FLAIR MR image.
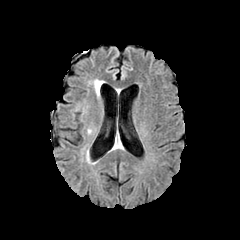
T1-weighted MR image.
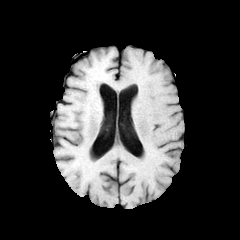
Post-contrast T1-weighted MR.
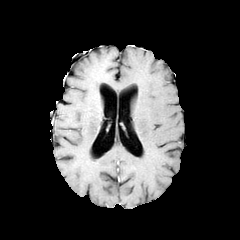
T2-weighted MRI.
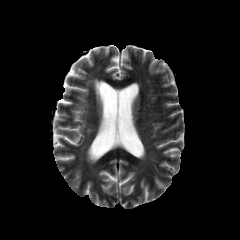
Brain.
Edema: bounding box 92,80,101,98.